FLAIR MR.
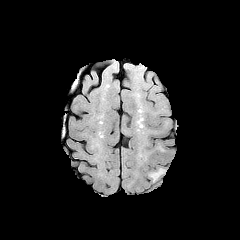
T1-weighted magnetic resonance.
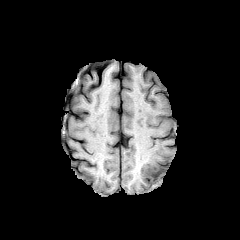
Post-contrast T1-weighted MRI.
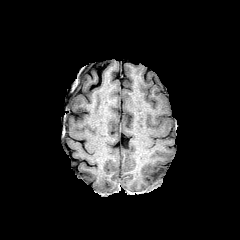
T2-weighted magnetic resonance.
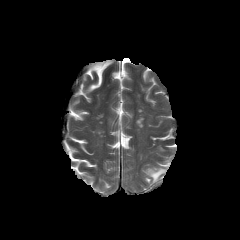
Head
Edema: box=[149, 167, 164, 181].